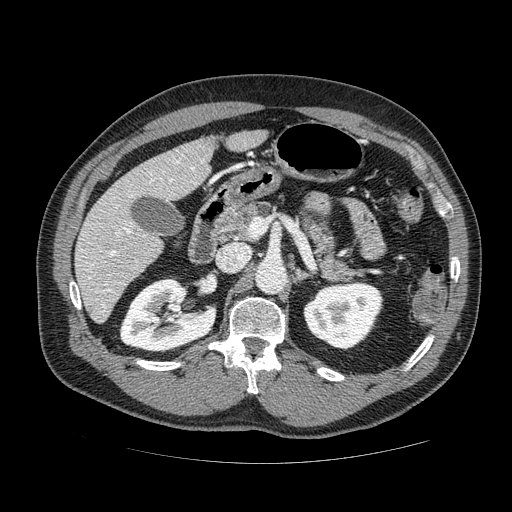 CT image
{"pancreas": ["bbox=[295, 211, 366, 283]", "bbox=[218, 202, 278, 243]"]}